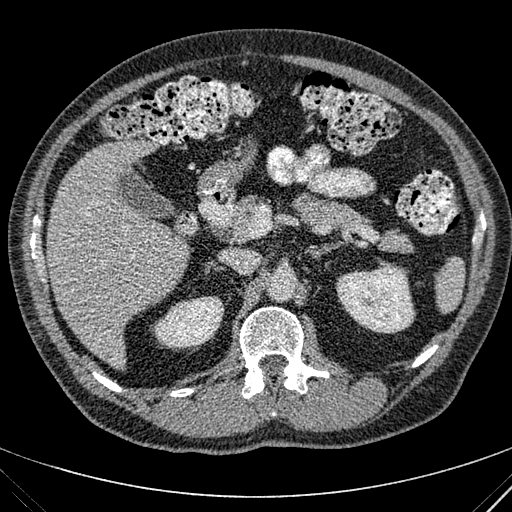
CT scan slice.

Findings:
- hepatic lesion: <bbox>106, 343, 113, 350</bbox>
- liver: <bbox>46, 141, 188, 367</bbox>
- kidney: <bbox>155, 296, 223, 347</bbox>, <bbox>337, 264, 414, 332</bbox>